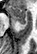
Hippocampus; MRI slice
anterior_hippocampus:
  - bbox(10, 6, 25, 19)
posterior_hippocampus:
  - bbox(16, 20, 25, 24)